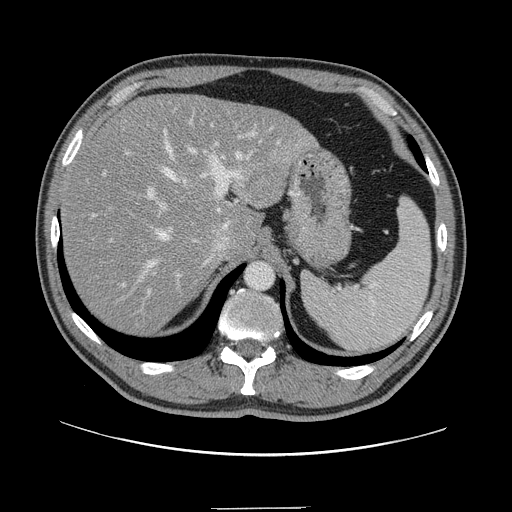
CT, Abdomen
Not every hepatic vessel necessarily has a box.
The liver tumor lies within bbox=[241, 168, 281, 208]. The most prominent 15 hepatic vessel regions (of 23) are located at bbox=[147, 188, 154, 199]; bbox=[190, 118, 192, 124]; bbox=[164, 169, 176, 179]; bbox=[177, 274, 180, 280]; bbox=[248, 130, 256, 136]; bbox=[148, 290, 151, 295]; bbox=[236, 152, 251, 158]; bbox=[160, 204, 166, 209]; bbox=[189, 148, 195, 152]; bbox=[201, 156, 242, 196]; bbox=[166, 142, 172, 155]; bbox=[157, 229, 171, 240]; bbox=[239, 135, 242, 138]; bbox=[164, 130, 166, 135]; bbox=[139, 261, 156, 281].